FLAIR MRI.
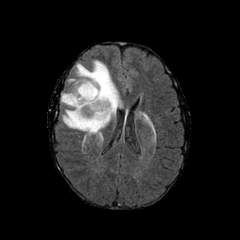
T1-weighted magnetic resonance.
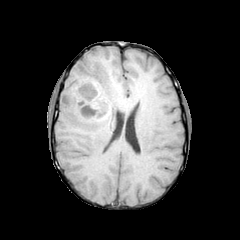
Post-contrast T1-weighted magnetic resonance.
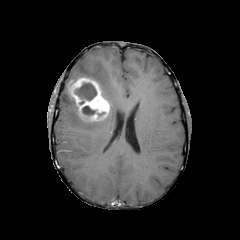
T2-weighted MR image.
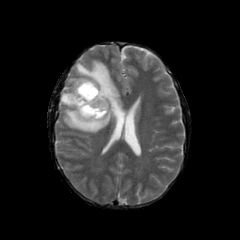
240x240 px.
2 non-enhancing tumor core regions are bounded by 74 82 97 100, 82 106 105 119. The edema is at 61 60 121 134. The enhancing tumor lies within 65 77 109 121.